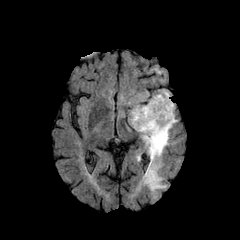
FLAIR MRI.
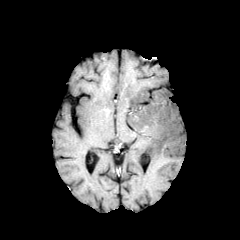
Same slice, T1-weighted MRI.
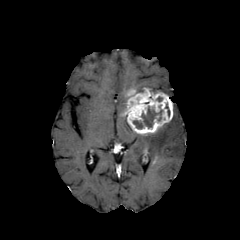
Same slice, post-contrast T1-weighted MR image.
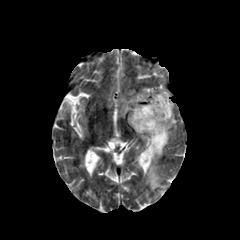
T2-weighted MRI of the same slice.
240x240 px | Head
Segmented structures:
* enhancing tumor: 124:89:173:134
* edema: 141:114:177:189
* non-enhancing tumor core: 142:109:155:128, 133:120:142:128